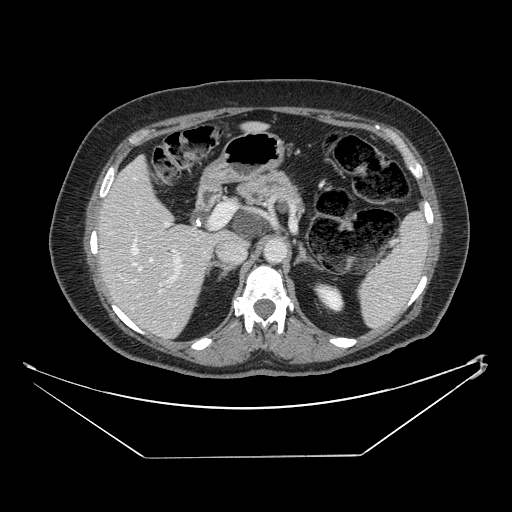

CT slice. Abdomen.

<segmentation>
  <pancreas>x1=231 y1=170 x2=304 y2=229</pancreas>
  <pancreatic_tumor>x1=233 y1=211 x2=269 y2=240</pancreatic_tumor>
</segmentation>